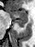

Medial temporal lobe. Magnetic resonance.
The posterior hippocampus is located at bbox=[13, 19, 27, 27]. The anterior hippocampus is located at bbox=[9, 9, 26, 19].